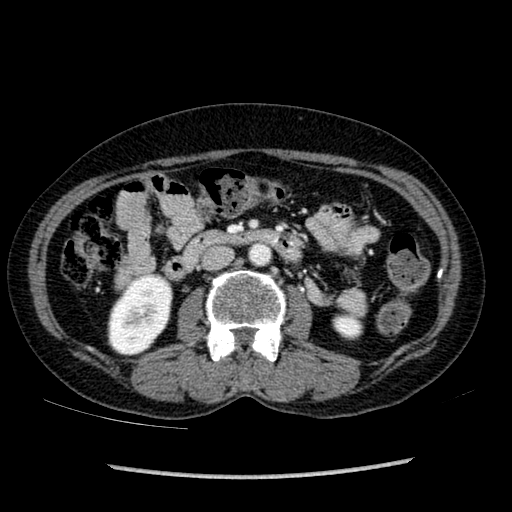 Image size 512x512. CT scan slice. Abdomen.

Kidney: bounding box l=337, t=318, r=358, b=334; l=110, t=275, r=171, b=353.